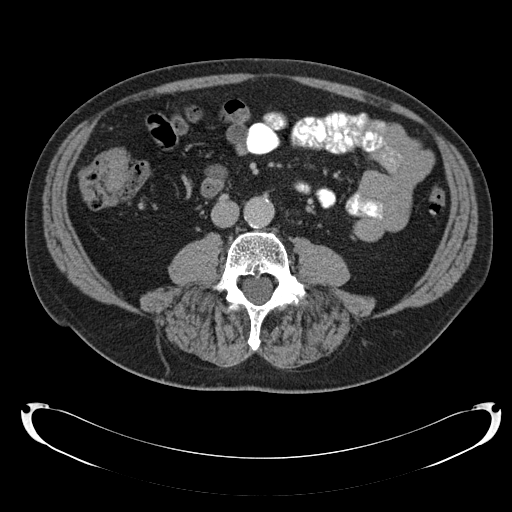
512x512. Computed tomography. Findings:
* colon tumor: bbox=[104, 148, 128, 192]